Field of view 330x330 mm | CT image 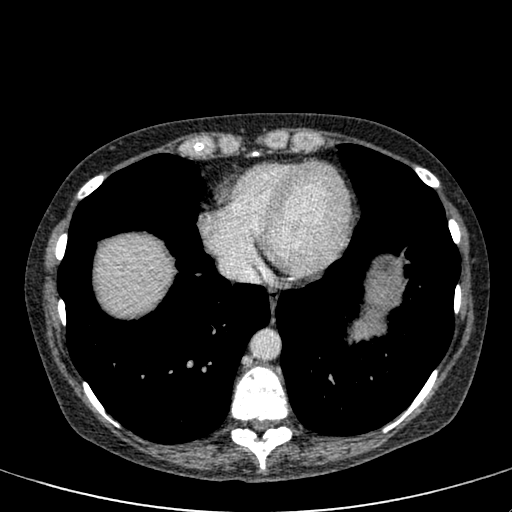
{"liver": ["[97,236,171,314]"]}